CT scan slice

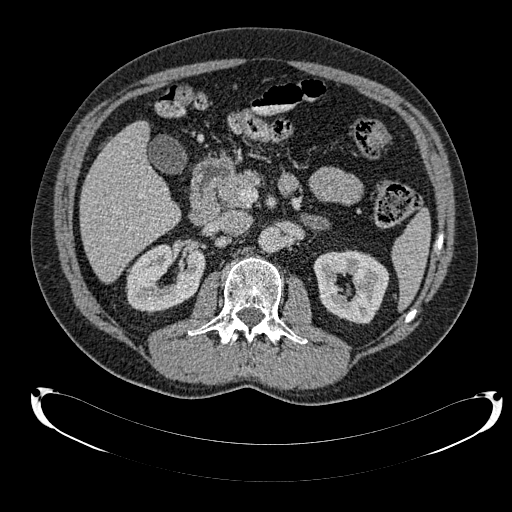

Liver = 80, 122, 180, 281.
Kidney = 314, 251, 388, 322; 127, 245, 204, 311.